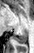

Medial temporal lobe | MRI slice

Posterior hippocampus: x1=13, y1=29, x2=28, y2=43.